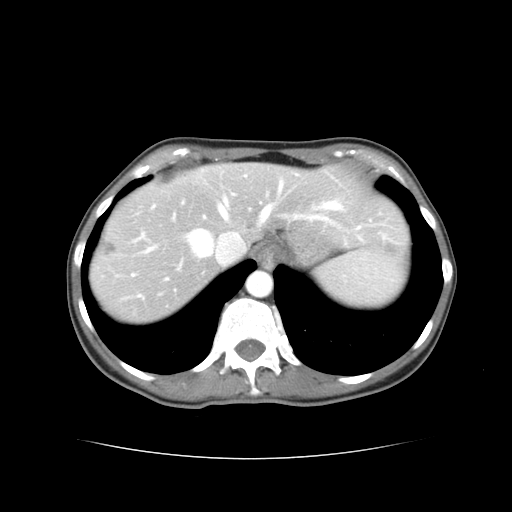

CT image

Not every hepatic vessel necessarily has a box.
<segmentation>
  <liver_tumor><bbox>105, 242, 113, 254</bbox></liver_tumor>
  <hepatic_vessel><bbox>147, 249, 150, 251</bbox>, <bbox>190, 231, 212, 255</bbox>, <bbox>220, 208, 226, 216</bbox>, <bbox>263, 207, 270, 218</bbox></hepatic_vessel>
</segmentation>